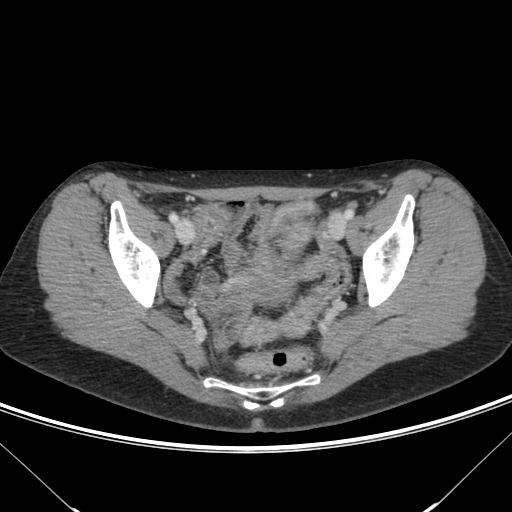
CT slice; Image size 512x512

colon tumor: x1=240 y1=300 x2=313 y2=346